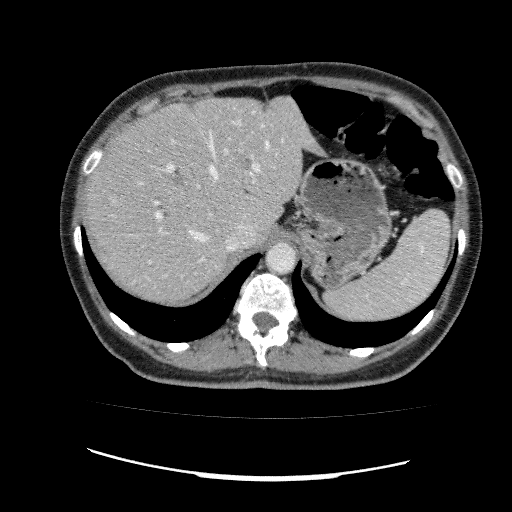
CT scan slice
liver: 83:95:326:303